Slice index 139 | CT image | 512x512 px | Field of view 466 mm wide, 1.25 mm slice spacing
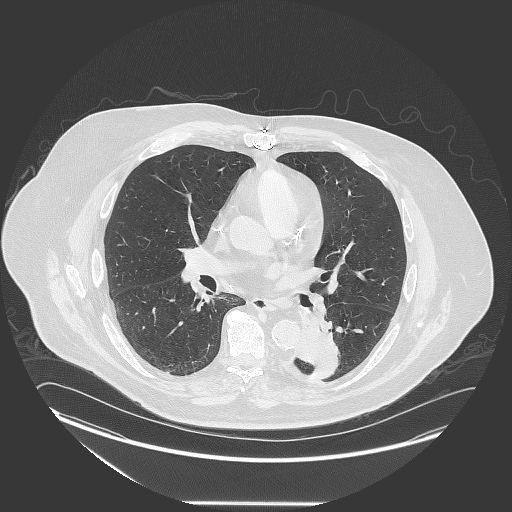
The lung tumor lies within x1=297 y1=290 x2=342 y2=380.